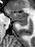
MR image, Medial temporal lobe

posterior_hippocampus:
  - left=17, top=21, right=28, bottom=25
anterior_hippocampus:
  - left=6, top=10, right=27, bottom=20